CT scan slice. Lower abdomen.

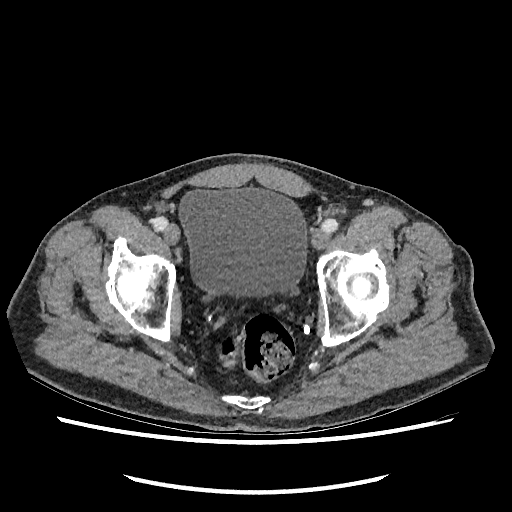
The urinary bladder is at left=179, top=187, right=307, bottom=295.